Head, CT, 512x512

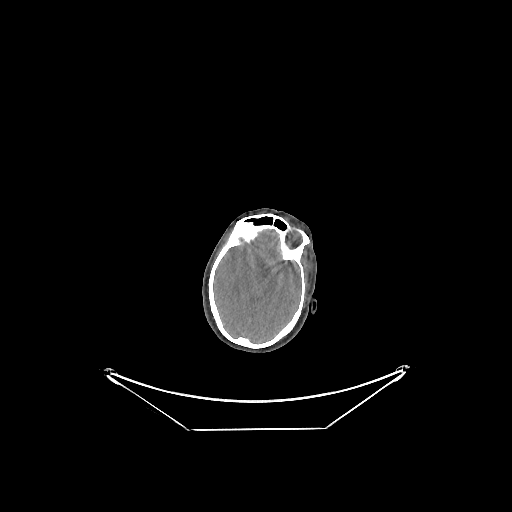

Brain at (left=213, top=229, right=301, bottom=343).